Field of view 404 mm wide, 0.70 mm slice spacing. CT.
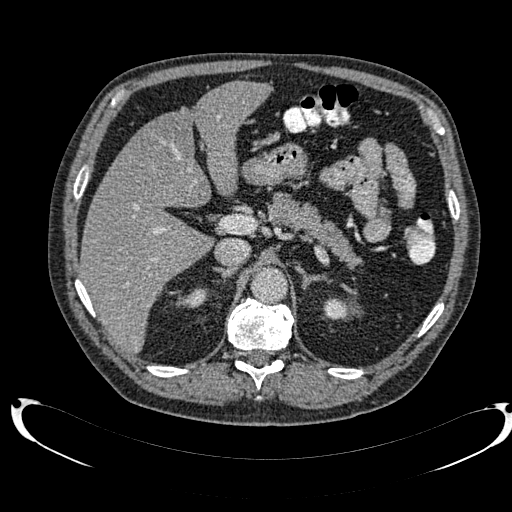
Findings:
* liver lesion: bbox=[140, 112, 187, 166]
* kidney: bbox=[177, 288, 206, 307]; bbox=[321, 299, 357, 319]
* liver: bbox=[80, 81, 270, 352]